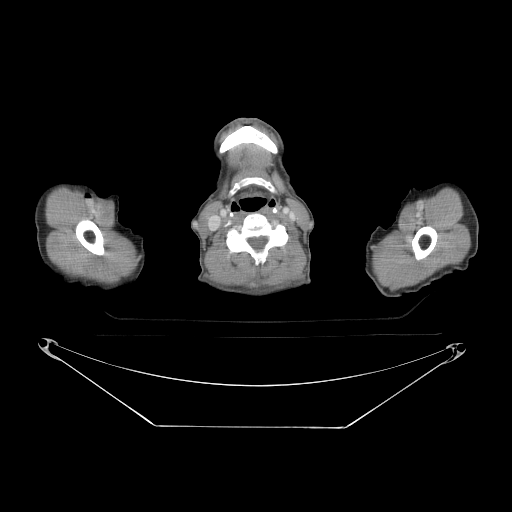 CT scan slice
- bone: {"x1": 220, "y1": 126, "x2": 276, "y2": 153}, {"x1": 412, "y1": 226, "x2": 437, "y2": 259}, {"x1": 76, "y1": 220, "x2": 103, "y2": 254}, {"x1": 226, "y1": 214, "x2": 287, "y2": 263}